FLAIR magnetic resonance.
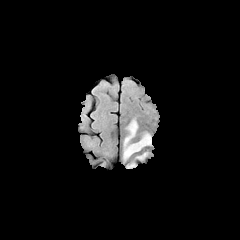
T1-weighted MR image.
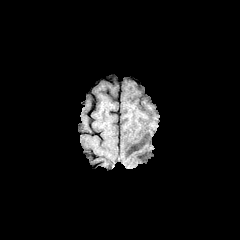
Post-contrast T1-weighted MR.
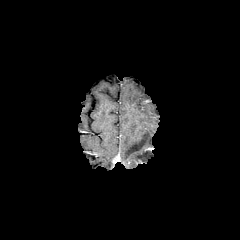
T2-weighted MR.
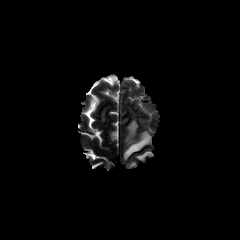
Head. 240x240 px.
3 edema regions appear at box(124, 133, 151, 158); box(129, 121, 137, 135); box(137, 151, 150, 159).